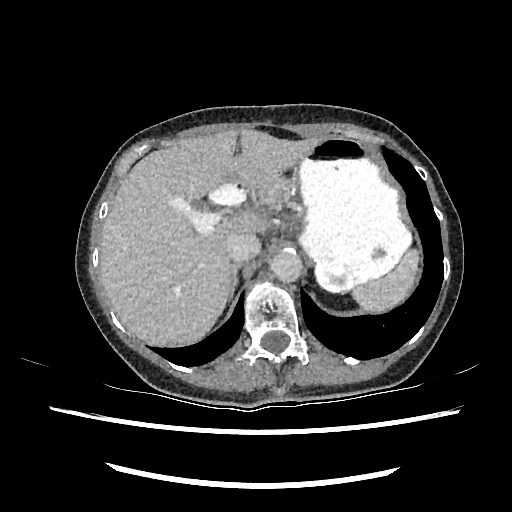 Image size 512x512. CT. Abdomen. <segmentation>
  <liver>101,129,317,344</liver>
</segmentation>